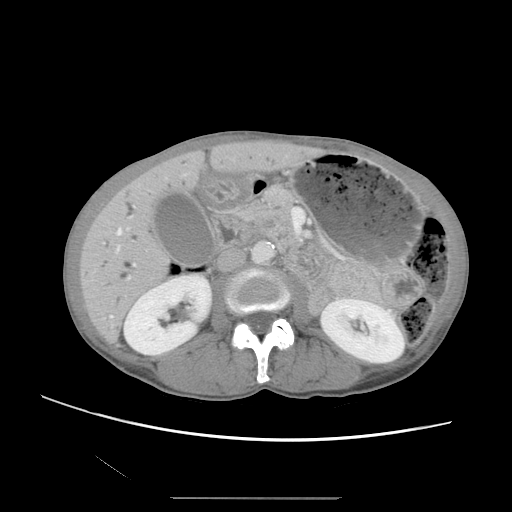 Abdomen; CT slice; 512x512

The pancreatic tumor appears at l=257, t=216, r=277, b=231. The pancreas lies within l=240, t=190, r=297, b=248.